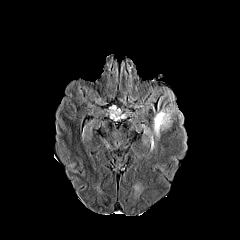
FLAIR magnetic resonance.
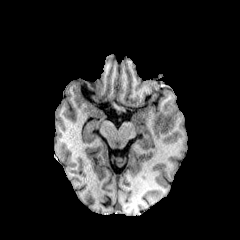
T1-weighted MR image.
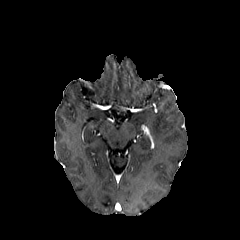
Post-contrast T1-weighted MR image.
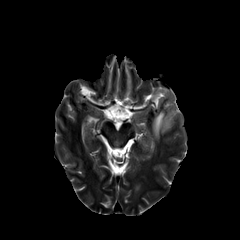
Same slice, T2-weighted MRI.
Image size 240x240, Brain
The edema is at rect(150, 92, 183, 140).